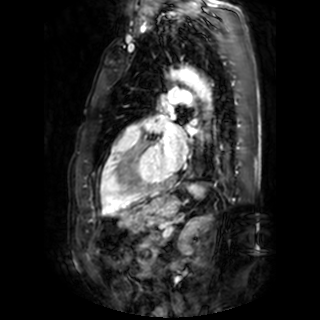 Heart. MRI. Left atrium: bounding box 159, 129, 187, 171.